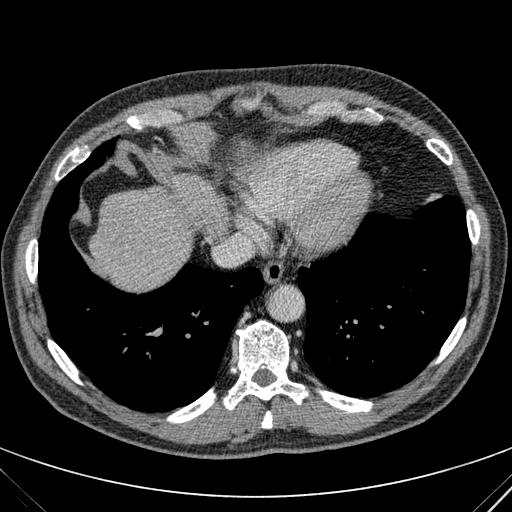
CT slice.

<segmentation>
  <liver>box(91, 174, 227, 289)</liver>
</segmentation>